FLAIR MR.
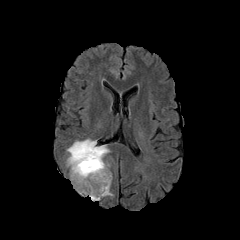
T1-weighted MR image.
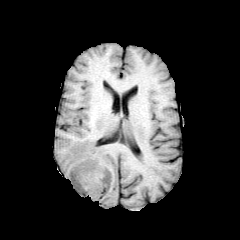
Post-contrast T1-weighted MR image.
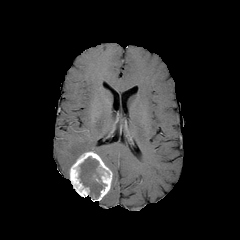
T2-weighted MR.
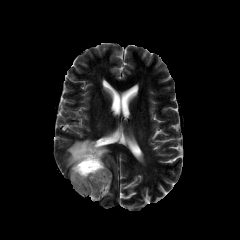
Brain
Findings:
• enhancing tumor: (left=69, top=151, right=112, bottom=201)
• non-enhancing tumor core: (left=79, top=156, right=102, bottom=197)
• edema: (left=66, top=138, right=109, bottom=167)